Slice index 125, Abdomen, CT 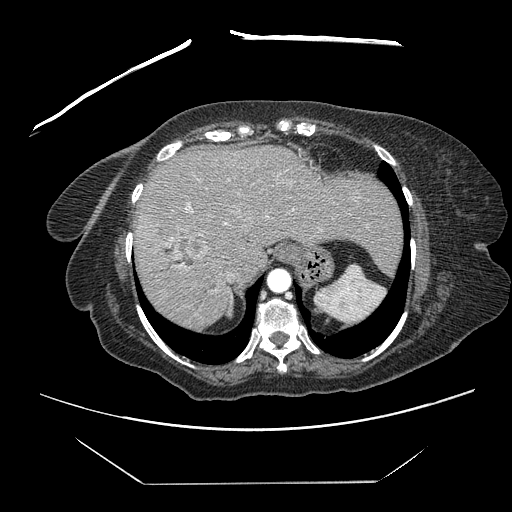 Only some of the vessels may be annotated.
hepatic_vessel:
  - (x1=187, y1=205, x2=189, y2=208)
liver_tumor:
  - (x1=175, y1=231, x2=205, y2=258)